Field of view 391x391 mm | CT image | Slice index 326

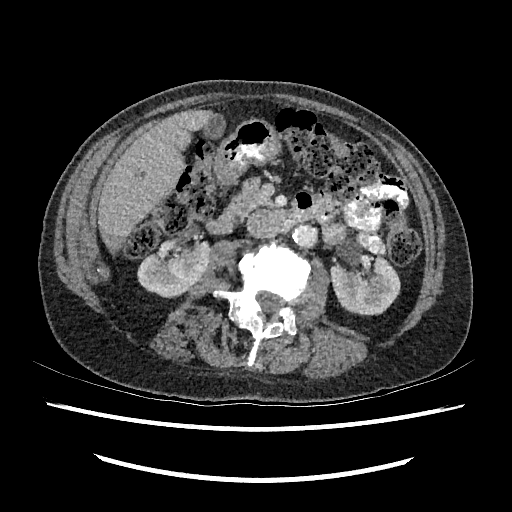

Kidney at [138,243,209,296], [331,255,399,314].
Focal liver lesion at [105,234,124,244].
Liver at [100,109,209,251].